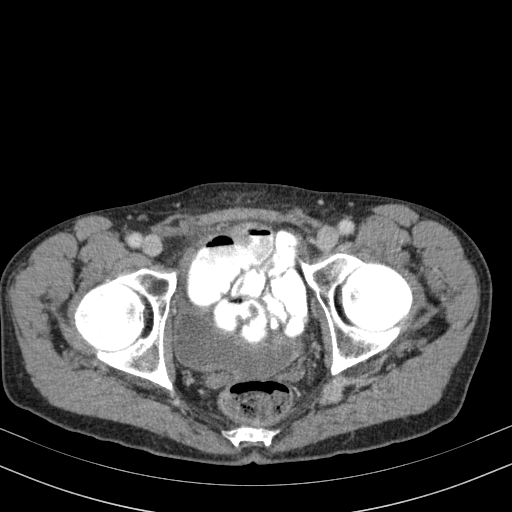 CT image | 512x512 | Lower abdomen
urinary bladder: 170 296 296 376